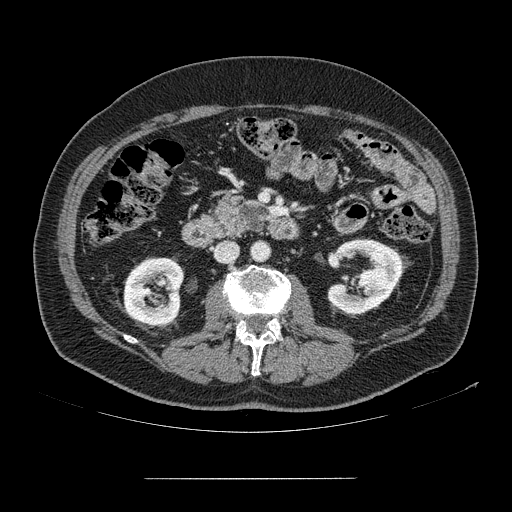 Abdomen | CT image

Pancreas: bounding box bbox=[216, 198, 267, 239].
Pancreatic tumor: bounding box bbox=[239, 204, 267, 230].